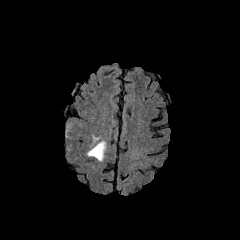
FLAIR MR.
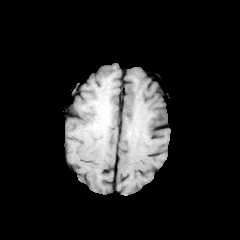
Same slice, T1-weighted magnetic resonance.
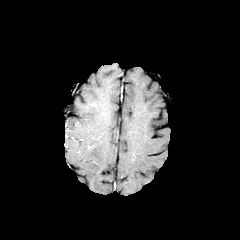
Post-contrast T1-weighted MRI.
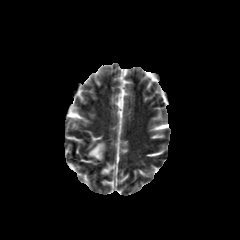
T2-weighted MRI of the same slice.
Head; Image size 240x240
The edema appears at (86, 135, 107, 161).